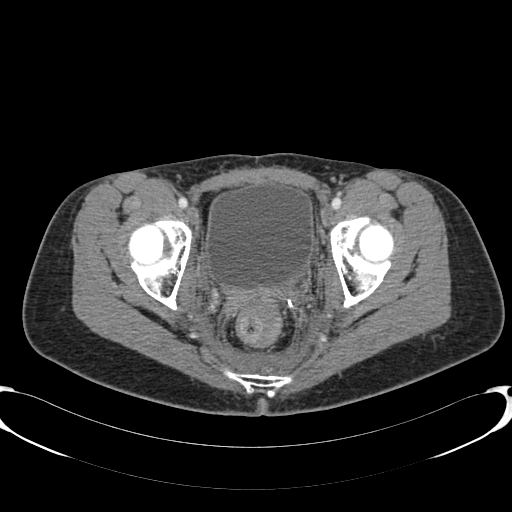
CT. Lower abdomen.

<segmentation>
  <urinary_bladder>{"x1": 208, "y1": 185, "x2": 311, "y2": 287}</urinary_bladder>
</segmentation>